Abdomen; CT slice; Slice 26/45 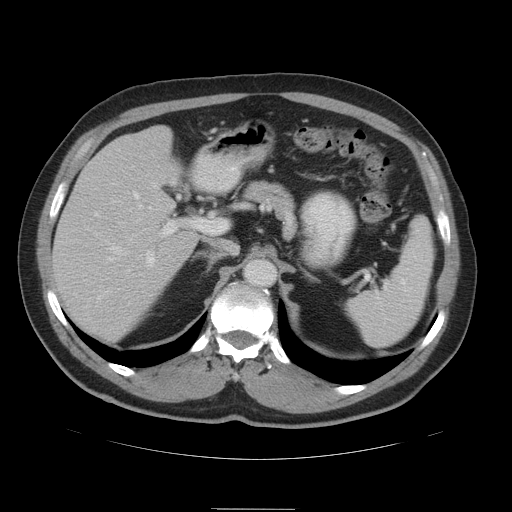 • pancreas: l=243, t=180, r=296, b=217